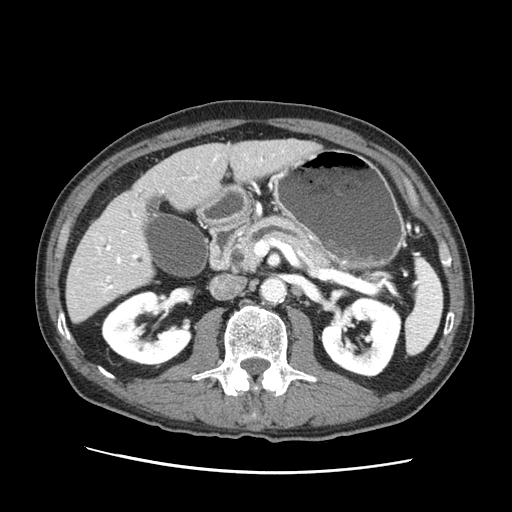
512x512. CT slice.
pancreas: [x1=232, y1=218, x2=339, y2=273]